CT slice | Liver | 512x512 | Field of view 350x350 mm 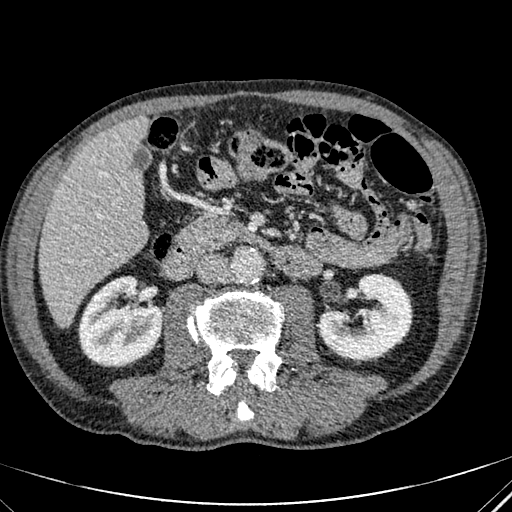
The liver appears at [x1=39, y1=117, x2=146, y2=326]. 2 kidney regions appear at [x1=320, y1=275, x2=410, y2=358], [x1=80, y1=277, x2=161, y2=364].